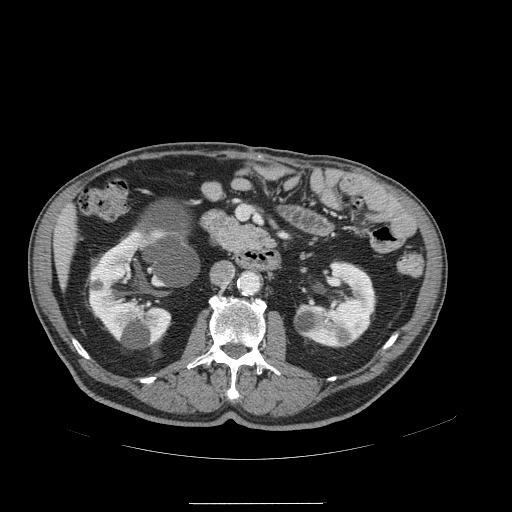

CT image
The pancreas appears at x1=207 y1=213 x2=281 y2=255.